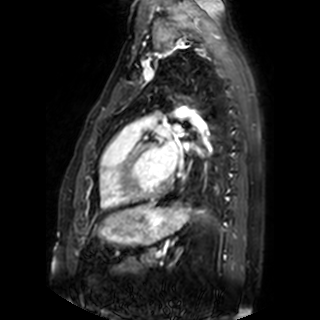 MR | Cardiac | 320x320 px

Annotated regions:
- left atrium: box=[160, 140, 177, 171]; box=[174, 124, 182, 132]